FLAIR MR image.
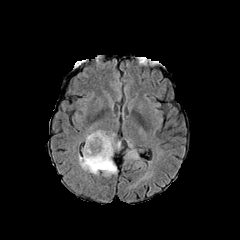
T1-weighted magnetic resonance.
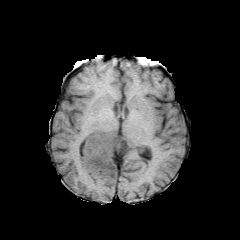
Post-contrast T1-weighted MR.
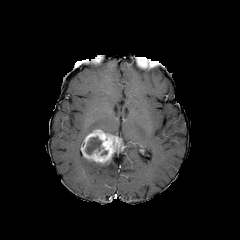
T2-weighted MR image.
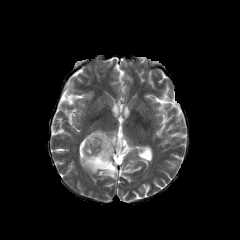
240x240 px. Brain.
<segmentation>
  <edema>[x1=78, y1=155, x2=117, y2=177], [x1=125, y1=140, x2=140, y2=163]</edema>
  <non-enhancing_tumor_core>[x1=87, y1=137, x2=101, y2=153]</non-enhancing_tumor_core>
  <enhancing_tumor>[x1=81, y1=129, x2=123, y2=164]</enhancing_tumor>
</segmentation>